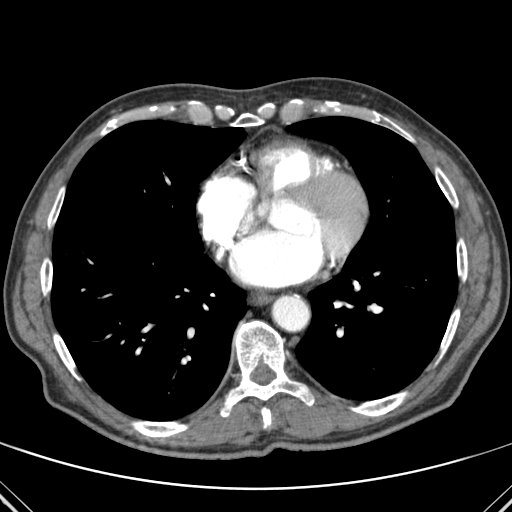 CT, 512x512
Segmented structures:
• bone: left=435, top=167, right=458, bottom=207; left=47, top=188, right=64, bottom=227; left=351, top=392, right=407, bottom=416; left=53, top=334, right=79, bottom=379; left=40, top=258, right=52, bottom=294; left=322, top=101, right=341, bottom=112; left=457, top=239, right=467, bottom=280; left=366, top=111, right=413, bottom=141; left=219, top=321, right=313, bottom=416; left=132, top=421, right=187, bottom=437; left=261, top=407, right=271, bottom=427; left=440, top=309, right=459, bottom=356; left=231, top=113, right=263, bottom=126; left=101, top=119, right=117, bottom=132
• lung: left=286, top=116, right=457, bottom=399; left=51, top=120, right=246, bottom=420